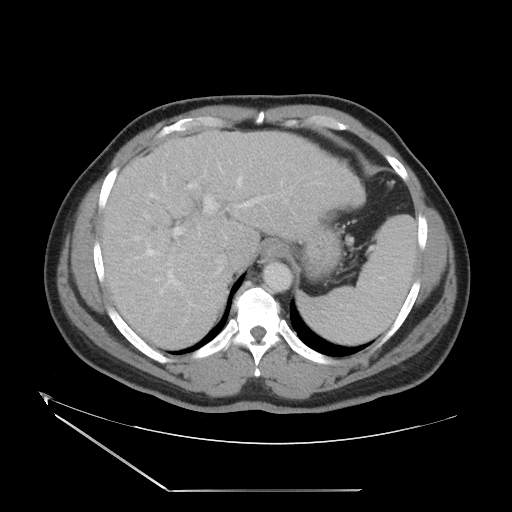 Abdomen, CT image

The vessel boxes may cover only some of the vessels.
<segmentation partial="true">
  <hepatic_vessel shown="15" total="23">[x1=237, y1=176, x2=241, y2=186], [x1=214, y1=258, x2=223, y2=275], [x1=159, y1=288, x2=163, y2=293], [x1=188, y1=183, x2=197, y2=188], [x1=238, y1=197, x2=263, y2=206], [x1=155, y1=278, x2=159, y2=280], [x1=146, y1=243, x2=159, y2=255], [x1=188, y1=301, x2=192, y2=305], [x1=204, y1=196, x2=217, y2=213], [x1=173, y1=227, x2=182, y2=234], [x1=149, y1=192, x2=158, y2=197], [x1=218, y1=163, x2=223, y2=172], [x1=165, y1=263, x2=180, y2=286], [x1=145, y1=215, x2=149, y2=218], [x1=134, y1=236, x2=139, y2=240]</hepatic_vessel>
</segmentation>